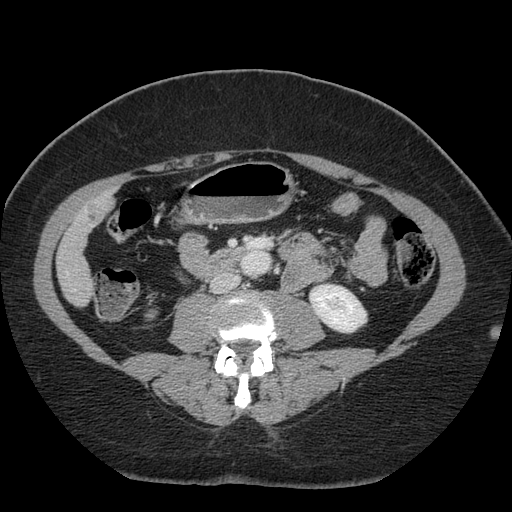 CT scan slice
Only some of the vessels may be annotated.
Findings:
* liver tumor: bbox(87, 204, 104, 223)
* hepatic vessel: bbox(67, 272, 68, 274)